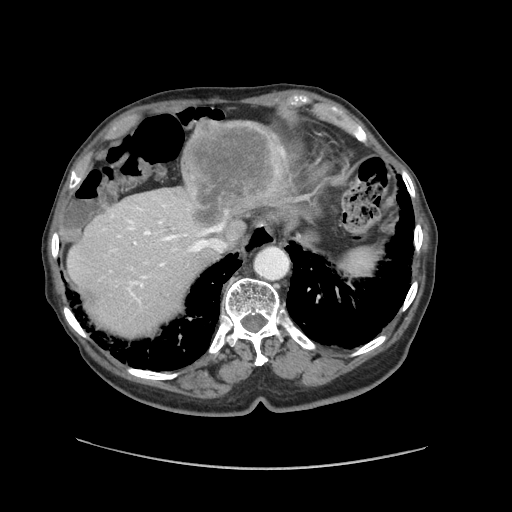

Image size 512x512; CT
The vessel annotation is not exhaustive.
liver tumor: box(184, 124, 284, 227) | hepatic vessel: box(130, 227, 132, 229); box(134, 242, 136, 244); box(183, 234, 187, 235); box(161, 235, 179, 240); box(188, 224, 225, 251); box(140, 283, 142, 285); box(142, 276, 146, 278); box(159, 221, 161, 223); box(160, 263, 164, 266); box(145, 232, 148, 234)